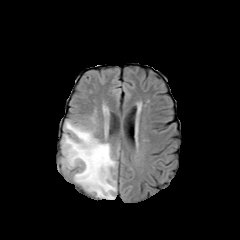
FLAIR MR.
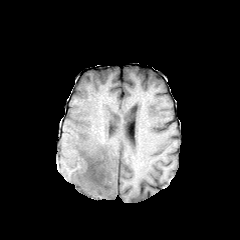
Same slice, T1-weighted MR image.
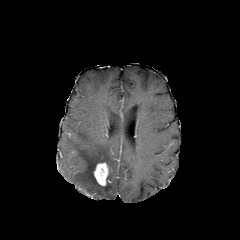
Same slice, post-contrast T1-weighted MR image.
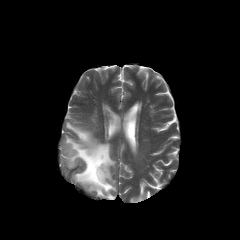
T2-weighted MR of the same slice.
Head
Non-enhancing tumor core: bounding box rect(85, 158, 107, 185).
Edema: bounding box rect(62, 120, 116, 199).
Enhancing tumor: bounding box rect(94, 162, 109, 185).